512x512 px. Field of view 393 mm wide, 5.00 mm slice spacing. Slice 31/52. CT slice.

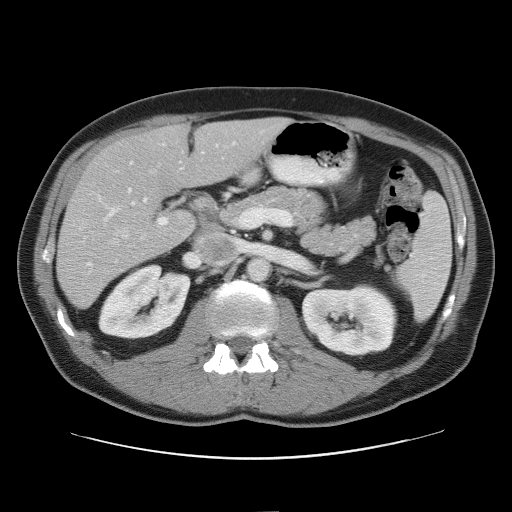
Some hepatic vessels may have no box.
Top 15 of 19 hepatic vessel regions: bounding box bbox=[215, 145, 217, 146]; bbox=[231, 143, 234, 145]; bbox=[86, 262, 91, 273]; bbox=[115, 231, 127, 238]; bbox=[157, 217, 166, 225]; bbox=[159, 143, 164, 146]; bbox=[131, 202, 134, 205]; bbox=[93, 193, 102, 203]; bbox=[144, 198, 146, 202]; bbox=[103, 205, 117, 221]; bbox=[127, 189, 130, 192]; bbox=[141, 235, 144, 239]; bbox=[111, 238, 118, 243]; bbox=[261, 131, 262, 133]; bbox=[150, 170, 155, 173].